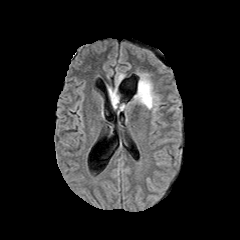
FLAIR MR.
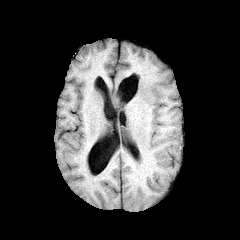
Same slice, T1-weighted MR.
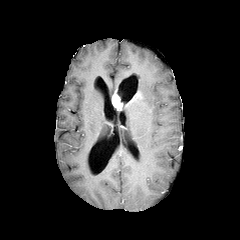
Post-contrast T1-weighted MR.
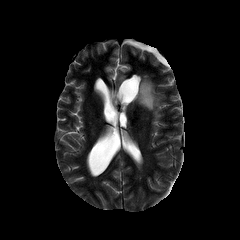
T2-weighted magnetic resonance.
Head. 240x240 px.
Enhancing tumor: bbox(112, 92, 127, 108).
Edema: bbox(114, 74, 158, 112).